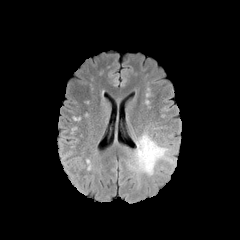
FLAIR MR image.
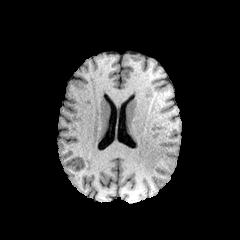
T1-weighted MR.
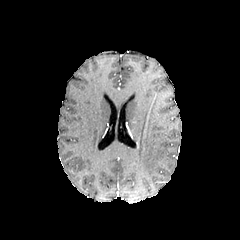
Post-contrast T1-weighted magnetic resonance.
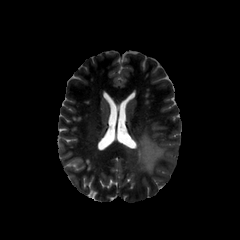
Same slice, T2-weighted MR image.
Head.
{
  "edema": [
    "<box>128,133,166,174</box>"
  ]
}